Abdomen; CT; Slice index 233; Image width 407 mm

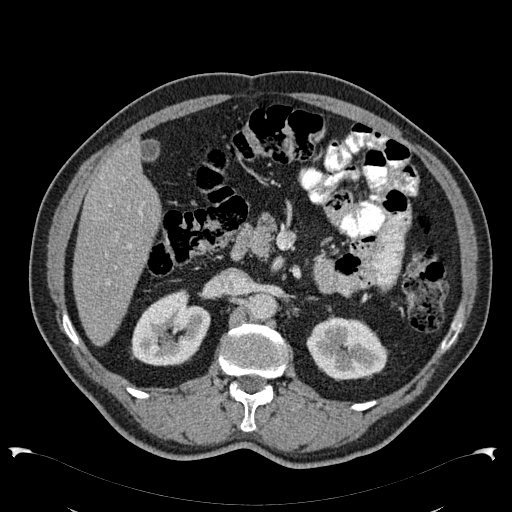

kidney: (131, 290, 210, 365), (307, 317, 386, 379), (200, 289, 211, 298) | liver: (73, 137, 160, 346)